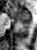
MR image. Image size 37x50. Hippocampus.

The posterior hippocampus appears at <bbox>22, 23, 30, 24</bbox>. The anterior hippocampus is at <bbox>9, 8, 30, 22</bbox>.